FLAIR MR.
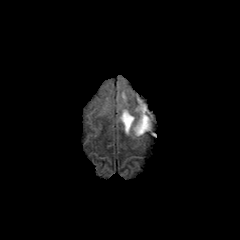
T1-weighted MR.
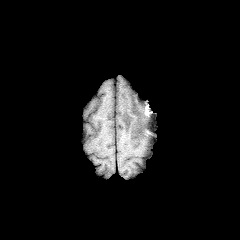
Post-contrast T1-weighted MR.
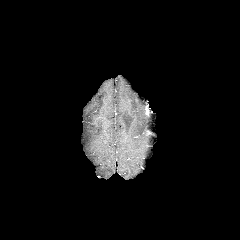
T2-weighted MR.
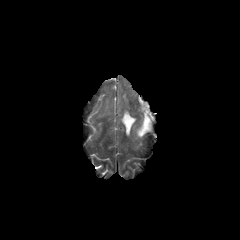
Brain
Annotated regions:
• edema: (119, 98, 153, 137)